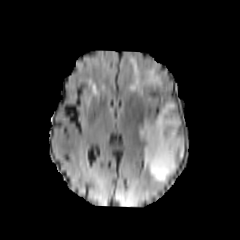
FLAIR MR image.
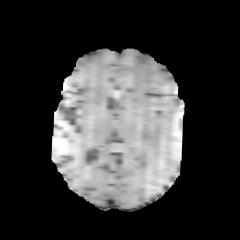
Same slice, T1-weighted MR.
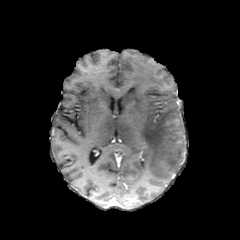
Post-contrast T1-weighted MRI.
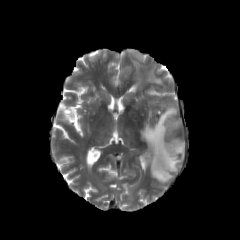
T2-weighted MRI of the same slice.
Head, 240x240 px
2 edema regions are located at 137, 102, 184, 181; 129, 58, 164, 91.